Image size 240x240, Slice index 84, Image width 240 mm
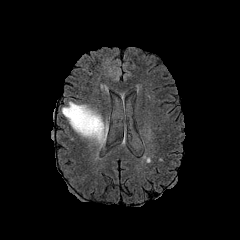
FLAIR MR image.
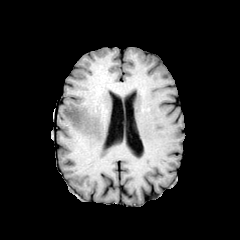
Same slice, T1-weighted MR image.
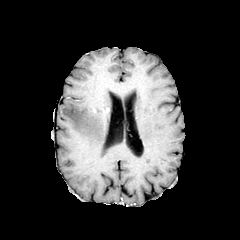
Post-contrast T1-weighted magnetic resonance.
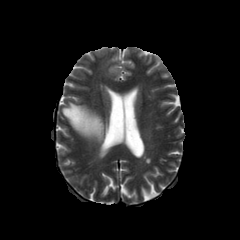
T2-weighted magnetic resonance.
Edema: bbox(62, 102, 108, 147).